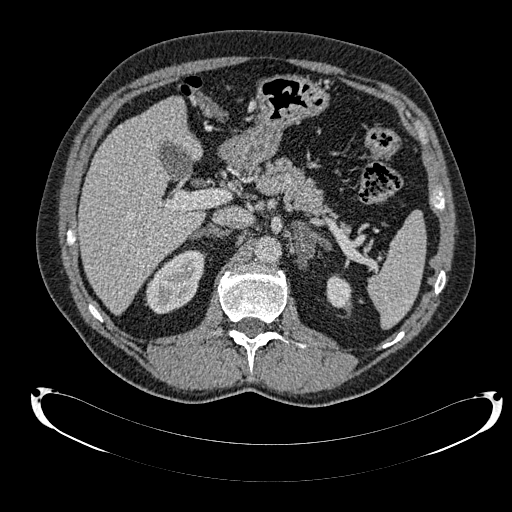
512x512 | Liver | CT slice
Annotated regions:
* liver: (79,97,203,312)
* kidney: (146,251,203,313), (327,276,350,306)